Slice 24/34. MR image. 35x55 px.
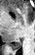

Posterior hippocampus = (x1=10, y1=41, x2=21, y2=49).